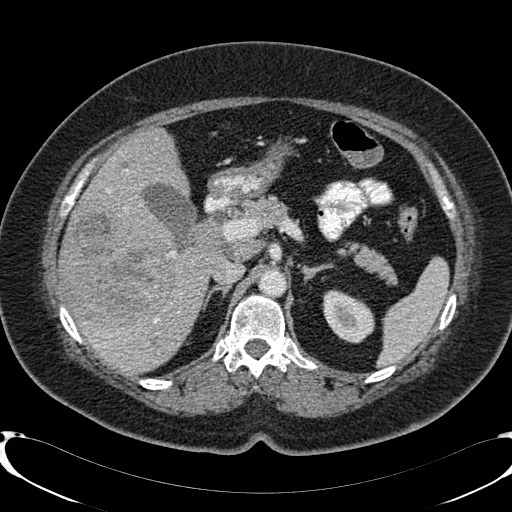
CT.
- kidney: <box>324,291,372,341</box>
- liver: <box>62,129,219,372</box>, <box>59,274,70,310</box>
- focal liver lesion: <box>121,161,128,168</box>, <box>60,210,173,325</box>, <box>149,336,158,344</box>